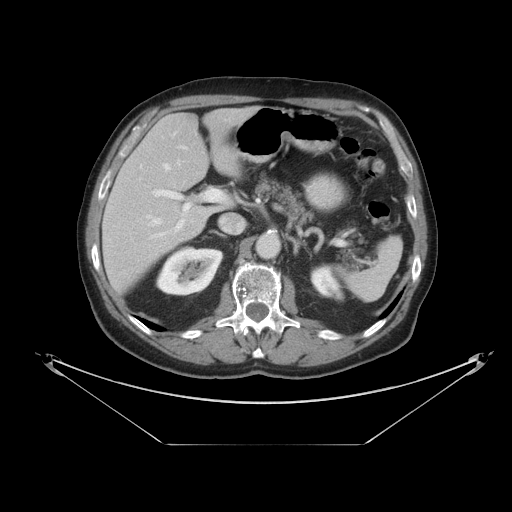
Computed tomography | Abdomen | 512x512

The spleen lies within {"x1": 346, "y1": 237, "x2": 401, "y2": 300}.